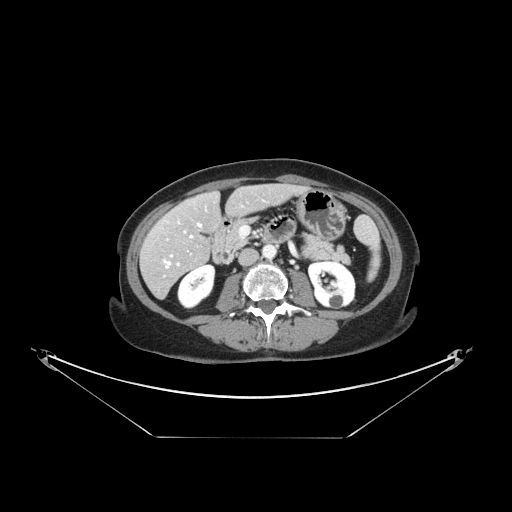
Abdomen. CT slice. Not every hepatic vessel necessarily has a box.
<segmentation>
  <hepatic_vessel>(x1=198, y1=224, x2=200, y2=226)</hepatic_vessel>
</segmentation>